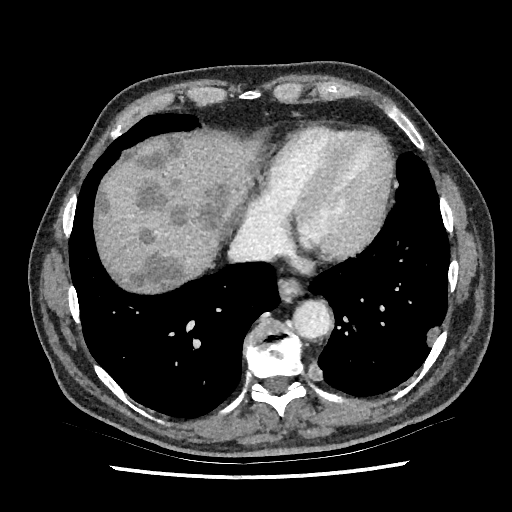 Computed tomography, 512x512 px
8 focal liver lesion regions appear at (left=119, top=134, right=185, bottom=170), (left=195, top=179, right=233, bottom=235), (left=96, top=196, right=111, bottom=219), (left=169, top=176, right=182, bottom=189), (left=118, top=252, right=184, bottom=290), (left=136, top=179, right=168, bottom=212), (left=170, top=206, right=187, bottom=226), (left=139, top=226, right=154, bottom=245). 2 liver regions are located at (left=96, top=134, right=263, bottom=291), (left=134, top=138, right=164, bottom=155).